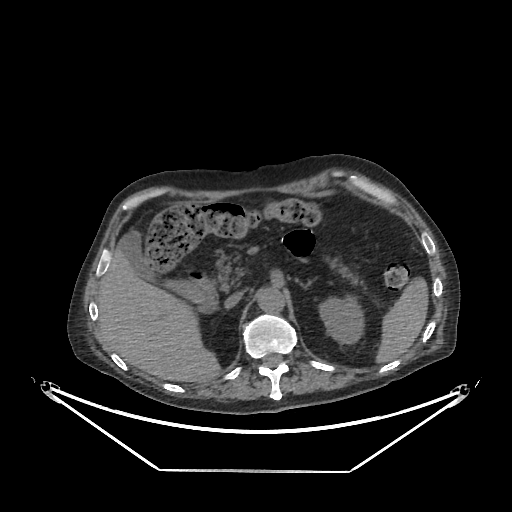

Liver; CT image
Annotated regions:
• kidney: bbox(319, 295, 364, 343)
• liver: bbox(94, 246, 219, 382)